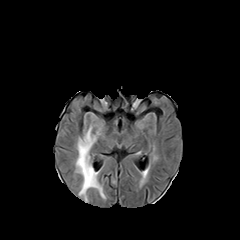
FLAIR MR image.
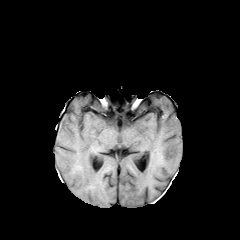
T1-weighted MR of the same slice.
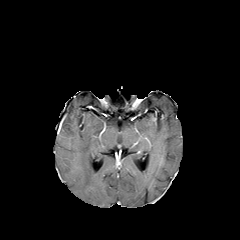
Same slice, post-contrast T1-weighted magnetic resonance.
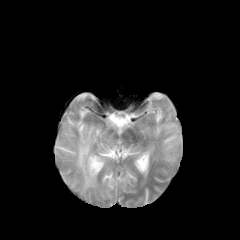
Same slice, T2-weighted magnetic resonance.
Head
Edema = [x1=75, y1=128, x2=105, y2=199].